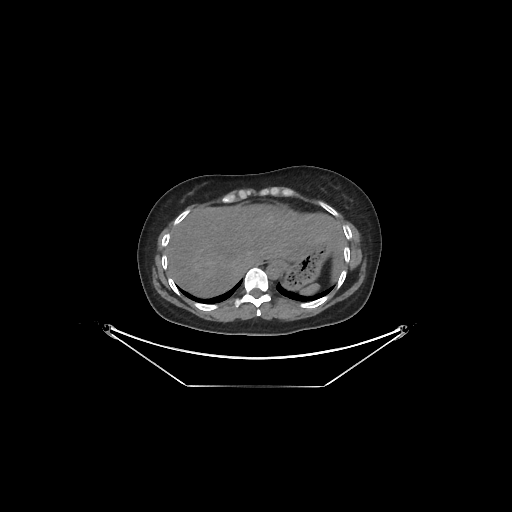 Computed tomography
Liver: bounding box rect(165, 205, 345, 297).